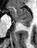 MR image.

{"posterior_hippocampus": ["[18,21,29,25]"], "anterior_hippocampus": ["[7,6,31,20]"]}